Liver. CT slice. 512x512. Slice 46 of 131.

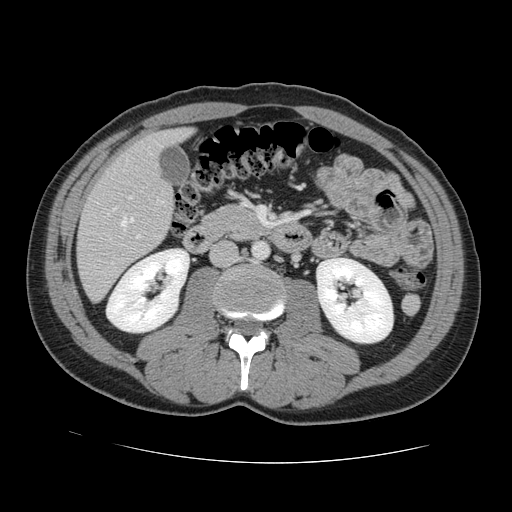 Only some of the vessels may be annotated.
5 hepatic vessel regions are bounded by left=136, top=235, right=139, bottom=237; left=121, top=213, right=132, bottom=230; left=112, top=207, right=116, bottom=210; left=128, top=196, right=131, bottom=198; left=156, top=198, right=162, bottom=202.